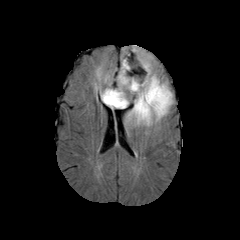
FLAIR MRI.
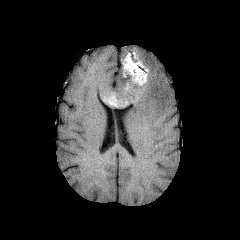
T1-weighted magnetic resonance.
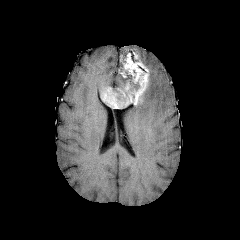
Post-contrast T1-weighted MRI.
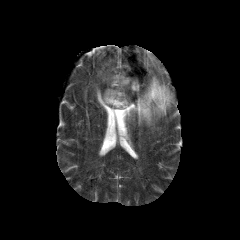
T2-weighted MR.
Head
Non-enhancing tumor core: region(112, 54, 147, 100).
Enhancing tumor: region(101, 67, 148, 108).
Edema: region(95, 72, 120, 95); region(125, 54, 173, 127).